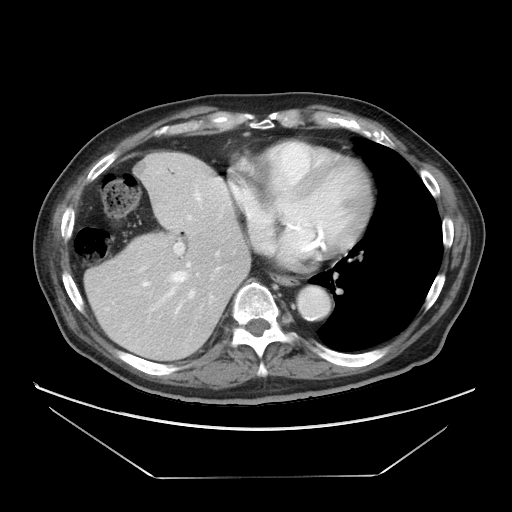

Computed tomography
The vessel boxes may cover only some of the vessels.
hepatic vessel: 141:281:150:286, 150:271:188:310, 173:242:183:254, 174:300:184:313, 186:262:190:267, 185:289:194:299